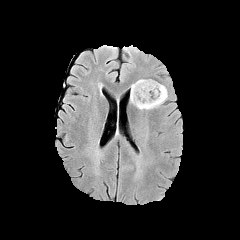
FLAIR MRI.
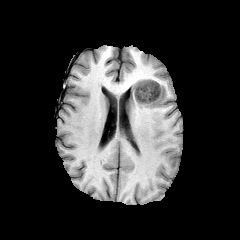
T1-weighted magnetic resonance of the same slice.
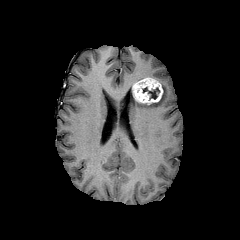
Post-contrast T1-weighted MRI.
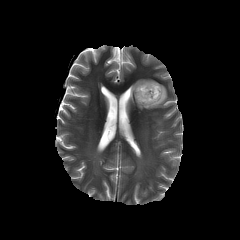
T2-weighted MR image of the same slice.
Brain.
The enhancing tumor is located at x1=132, y1=77, x2=162, y2=102. The edema is located at x1=129, y1=84, x2=167, y2=109. The non-enhancing tumor core lies within x1=141, y1=86, x2=160, y2=100.